Liver | Slice 520/685 | CT scan slice | 512x512 px 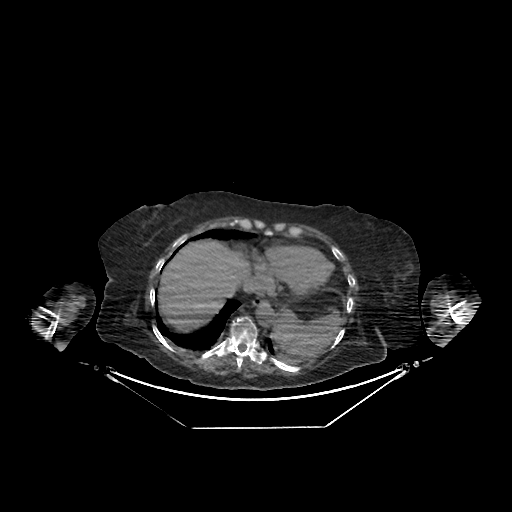

The liver is bounded by region(157, 238, 250, 332).